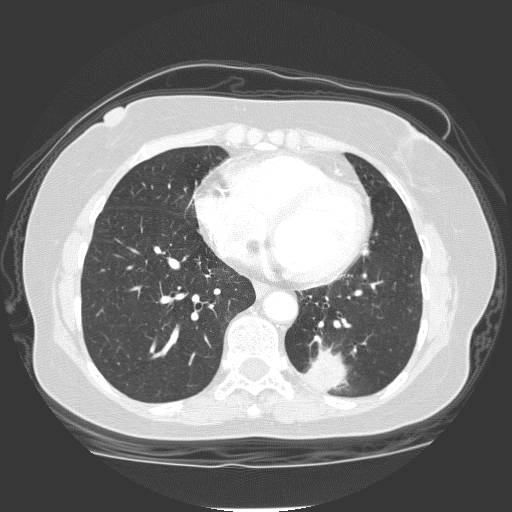
CT
Lung tumor: rect(303, 348, 346, 390).